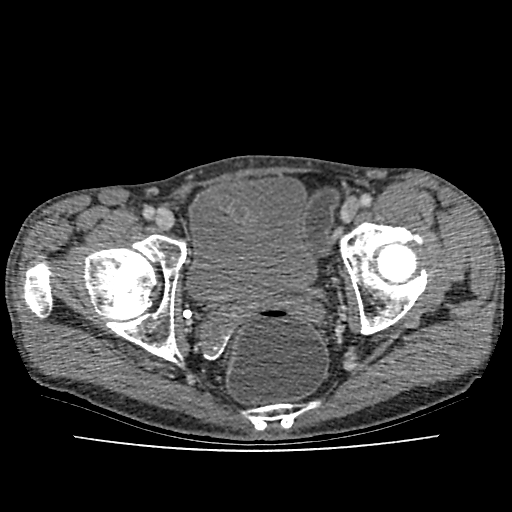
CT slice, Pelvis
{"urinary_bladder": ["(x1=186, y1=174, x2=317, y2=302)"]}